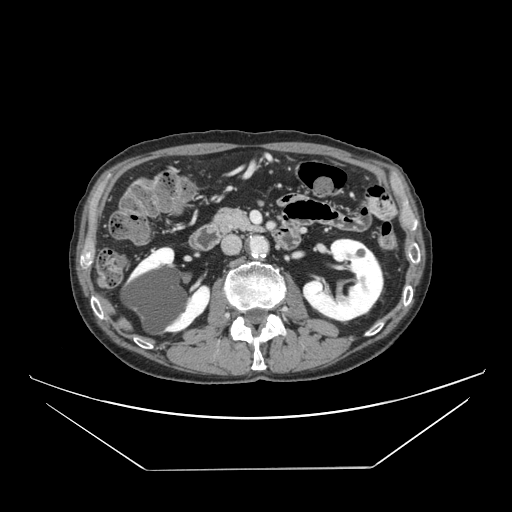

512x512 px, CT scan slice

The pancreas is located at <bbox>212, 205, 266, 235</bbox>.